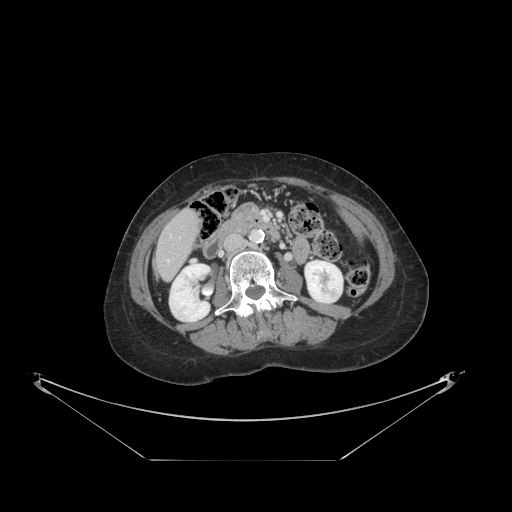

Abdomen. CT scan slice.

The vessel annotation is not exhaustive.
The hepatic vessel appears at 167 260 169 262.